Hippocampus, Slice 16/33, MRI 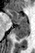

Segmented structures:
* posterior hippocampus: x1=13, y1=24, x2=28, y2=40
* anterior hippocampus: x1=6, y1=9, x2=27, y2=23